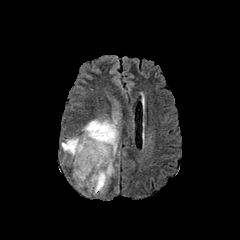
FLAIR magnetic resonance.
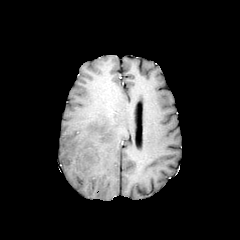
T1-weighted MR.
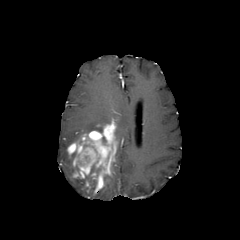
Post-contrast T1-weighted MR.
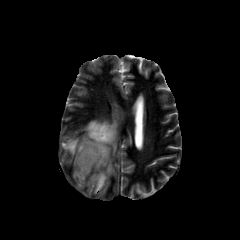
T2-weighted magnetic resonance.
Image size 240x240
{"edema": ["81 118 110 133", "99 176 110 193", "115 126 119 142", "61 135 82 152", "89 177 95 194", "77 177 85 188"], "non-enhancing_tumor_core": ["85 164 101 177"], "enhancing_tumor": ["67 118 117 193"]}